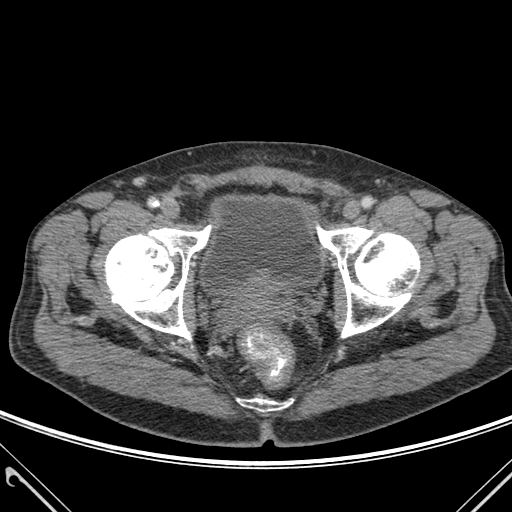
CT image.
<segmentation>
  <bone>bbox=[248, 398, 291, 411]; bbox=[105, 225, 210, 339]; bbox=[317, 227, 419, 337]</bone>
</segmentation>